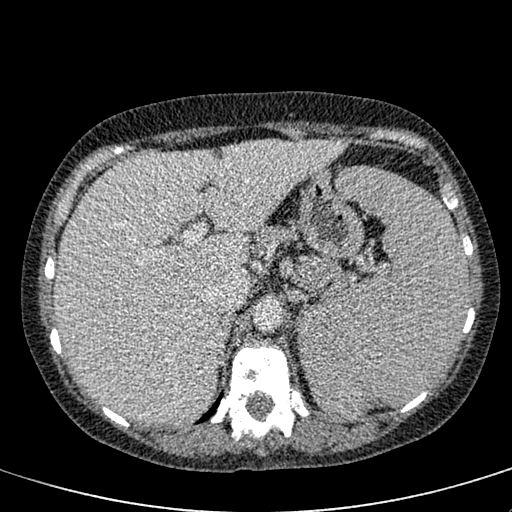 Liver; CT slice
<segmentation>
  <liver>x1=55 y1=140 x2=347 y2=424</liver>
</segmentation>